FLAIR MR image.
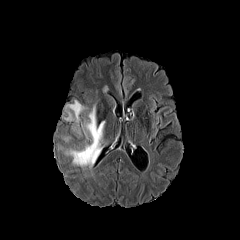
T1-weighted MR.
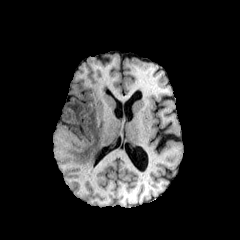
Post-contrast T1-weighted MR.
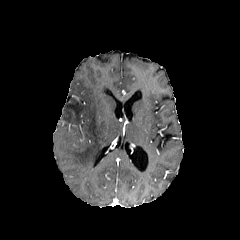
T2-weighted magnetic resonance.
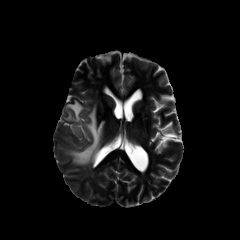
Brain | Image size 240x240
Edema at box(64, 100, 84, 122); box(66, 105, 105, 168).